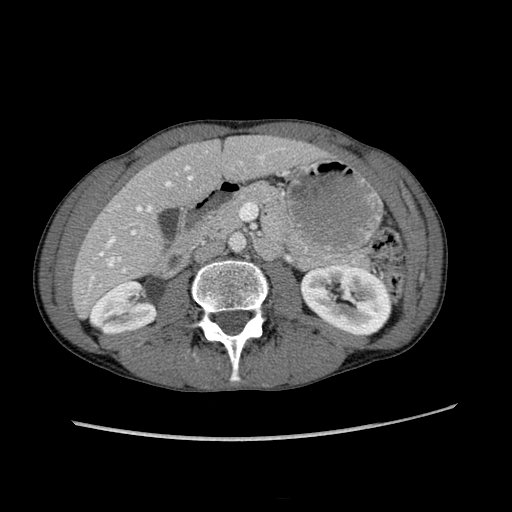
Image size 512x512 | CT scan slice | Liver
The liver is located at x1=69, y1=135, x2=326, y2=317. 2 kidney regions are bounded by x1=302, y1=265, x2=389, y2=334; x1=91, y1=282, x2=154, y2=331.